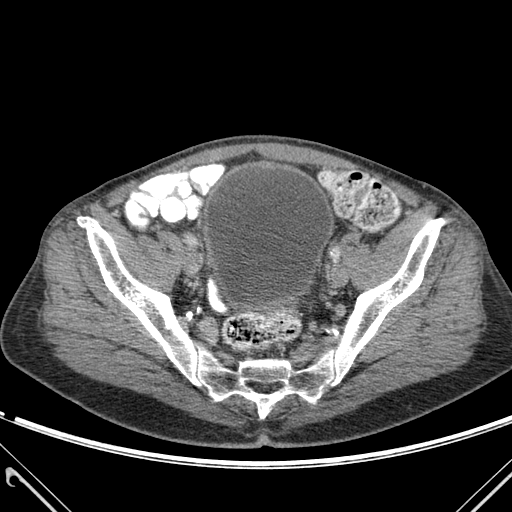 CT; Pelvis
urinary bladder: box(207, 168, 331, 305) | bone: box(77, 217, 444, 418)